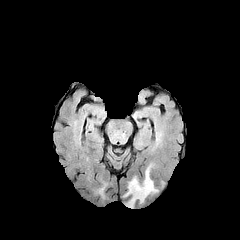
FLAIR MRI.
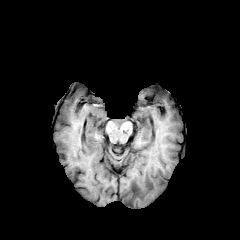
T1-weighted MR image.
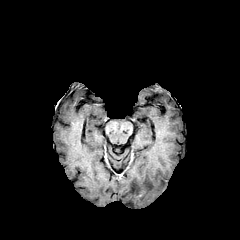
Post-contrast T1-weighted MR image.
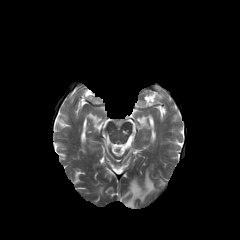
Same slice, T2-weighted MR.
{
  "edema": [
    "123, 167, 158, 207"
  ]
}